Field of view 240x240 mm; Head; 240x240 px
FLAIR MRI.
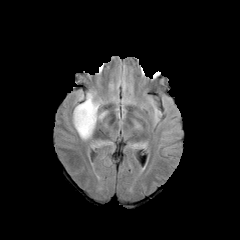
T1-weighted MR image.
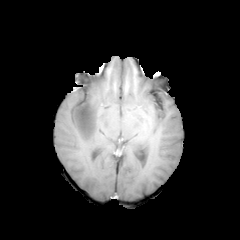
Post-contrast T1-weighted magnetic resonance.
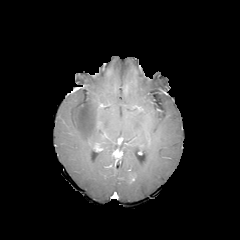
T2-weighted magnetic resonance.
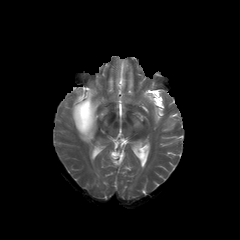
edema: region(71, 89, 105, 142); region(145, 97, 160, 121) | non-enhancing tumor core: region(79, 98, 90, 129)